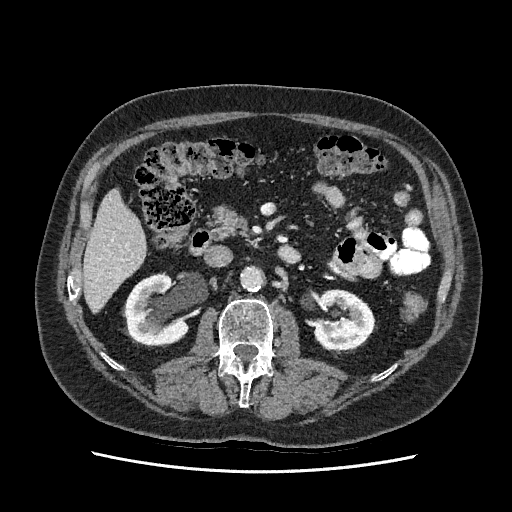

CT; Liver
Liver: bounding box x1=83 y1=188 x2=145 y2=311.
Kidney: bounding box x1=310 y1=290 x2=373 y2=349, x1=125 y1=275 x2=187 y2=344.